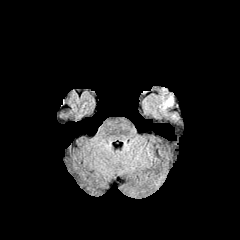
FLAIR MR image.
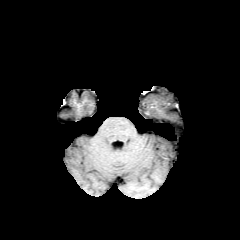
Same slice, T1-weighted MR.
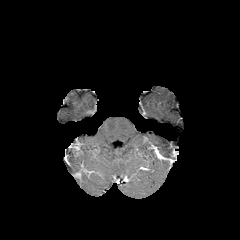
Post-contrast T1-weighted magnetic resonance.
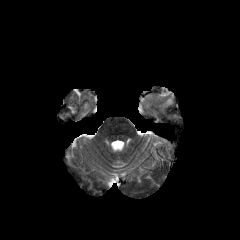
Same slice, T2-weighted MR.
Brain
The edema is at 154, 90, 173, 112.